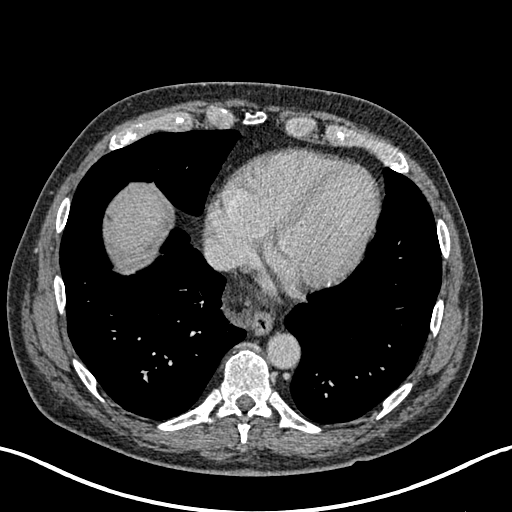

CT slice. Liver. 512x512 px.

The liver lies within {"x1": 105, "y1": 185, "x2": 172, "y2": 267}. The focal liver lesion is at {"x1": 144, "y1": 241, "x2": 155, "y2": 254}.